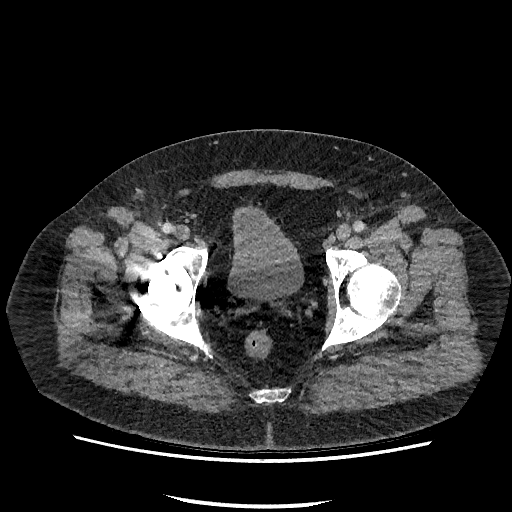

CT image, Pelvis
The urinary bladder is bounded by (228,204,303,302).